CT | Abdomen | Field of view 420x420 mm | 512x512 px | Slice index 69

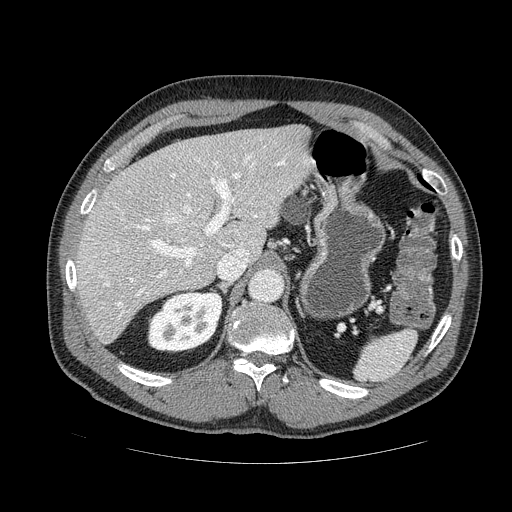
<segmentation>
  <pancreas>x1=279 y1=194 x2=314 y2=211</pancreas>
  <pancreatic_tumor>x1=280 y1=197 x2=313 y2=224</pancreatic_tumor>
</segmentation>